Slice 30/193 | Image width 388 mm | CT scan slice
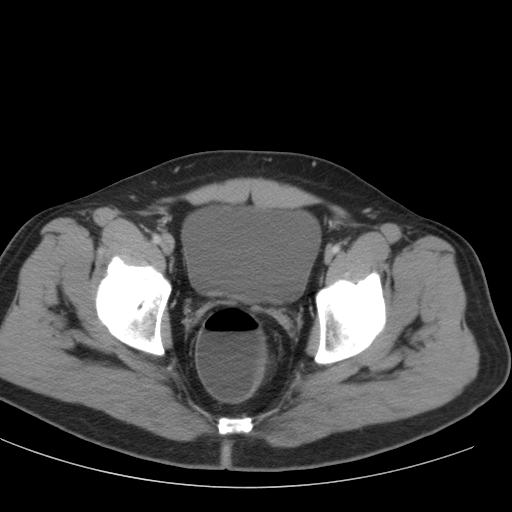 Annotated regions:
• urinary bladder: 182, 200, 320, 304